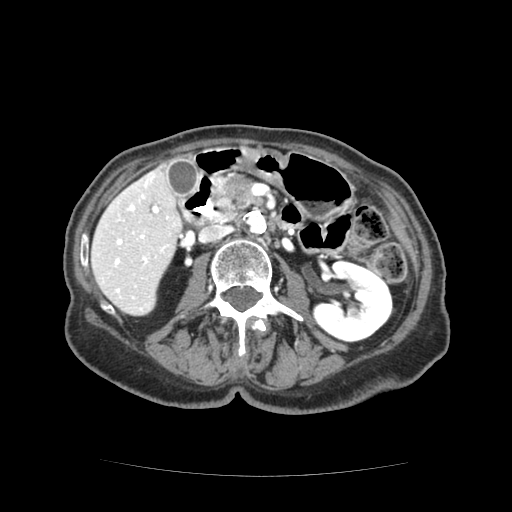 Abdomen, CT

Pancreas = (213, 180, 262, 216).
Pancreatic tumor = (224, 176, 257, 202).